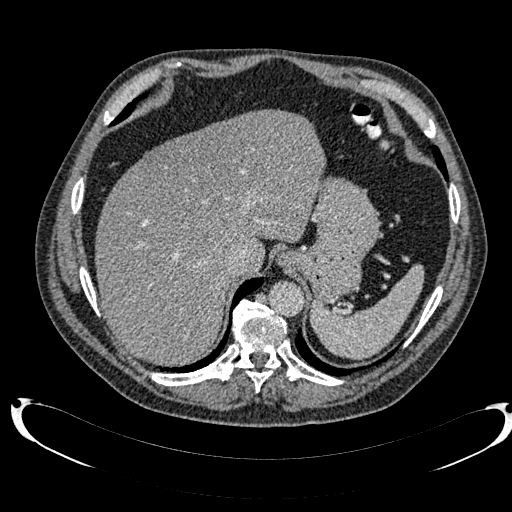

Image size 512x512, CT slice
{"liver": ["bbox=[95, 110, 324, 364]", "bbox=[149, 139, 176, 152]"], "focal_liver_lesion": ["bbox=[137, 117, 267, 221]"]}